Computed tomography, Abdomen
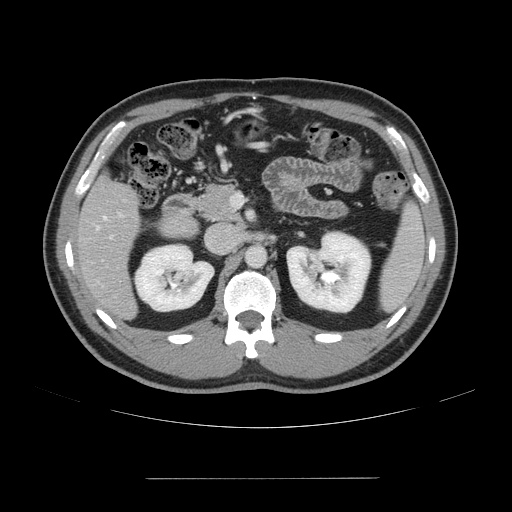
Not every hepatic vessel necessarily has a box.
Findings:
* hepatic vessel: box=[109, 235, 112, 237]; box=[96, 226, 98, 230]; box=[118, 213, 122, 216]; box=[104, 217, 106, 219]